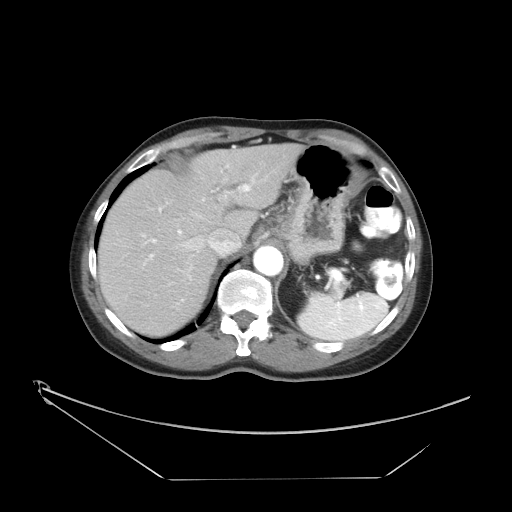 Computed tomography

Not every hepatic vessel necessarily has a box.
hepatic_vessel:
  - (x1=251, y1=176, x2=254, y2=182)
  - (x1=177, y1=230, x2=181, y2=233)
  - (x1=142, y1=234, x2=145, y2=236)
  - (x1=186, y1=230, x2=240, y2=254)
  - (x1=189, y1=276, x2=190, y2=279)
  - (x1=240, y1=185, x2=249, y2=190)
  - (x1=146, y1=239, x2=155, y2=242)
  - (x1=159, y1=207, x2=161, y2=210)
  - (x1=202, y1=198, x2=204, y2=199)
  - (x1=149, y1=254, x2=153, y2=258)
  - (x1=197, y1=215, x2=199, y2=216)